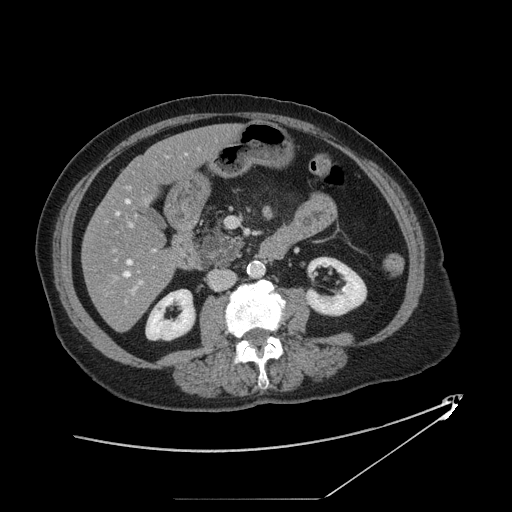
CT slice

Pancreas at [204, 230, 244, 262], [198, 236, 203, 268].
Pancreatic tumor at [200, 234, 234, 269].